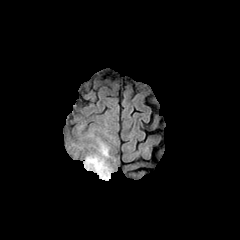
FLAIR MR.
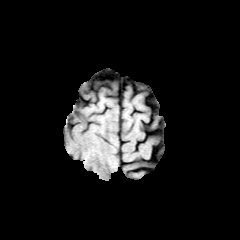
T1-weighted MR.
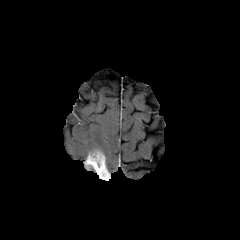
Post-contrast T1-weighted MR image.
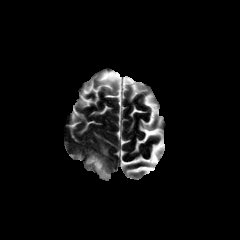
Same slice, T2-weighted MRI.
{"enhancing_tumor": ["(85,149,110,180)"], "edema": ["(85,130,116,173)", "(97,128,113,140)"]}